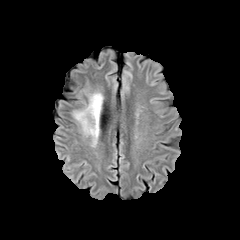
FLAIR MR image.
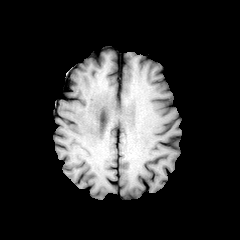
T1-weighted MR.
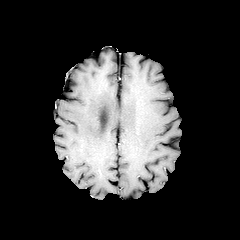
Post-contrast T1-weighted MR.
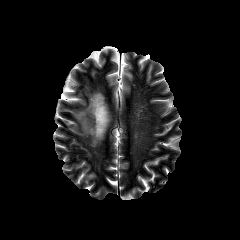
Same slice, T2-weighted MR.
Image size 240x240 | Brain
edema:
  - rect(72, 87, 104, 145)